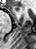

Magnetic resonance; 36x49 px

The anterior hippocampus is at l=13, t=5, r=19, b=11.